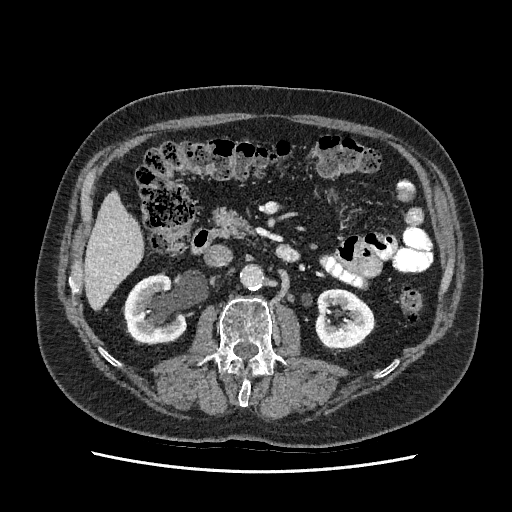
Computed tomography; Image size 512x512
kidney: (left=316, top=290, right=373, bottom=347), (left=125, top=275, right=185, bottom=342) | liver: (left=84, top=191, right=143, bottom=309)